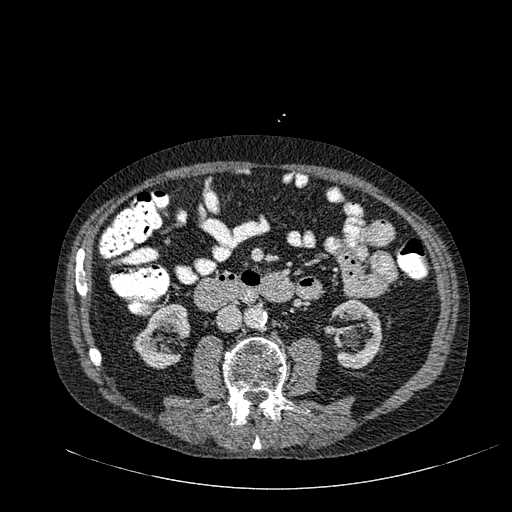 Abdomen, CT slice

kidney:
  - <bbox>324, 301, 381, 368</bbox>
  - <bbox>133, 304, 190, 369</bbox>